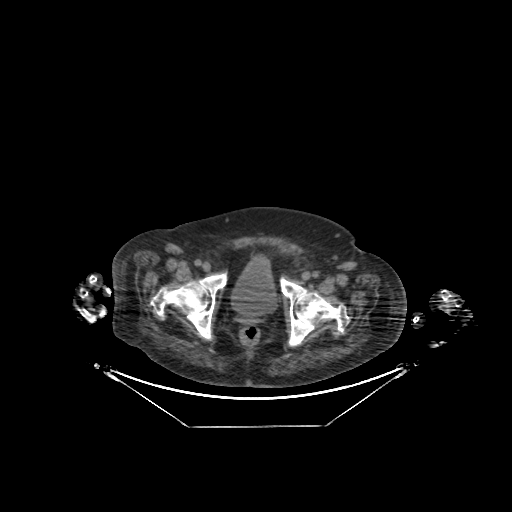

512x512, Lower abdomen, CT
<segmentation>
  <urinary_bladder>230, 253, 277, 317</urinary_bladder>
</segmentation>